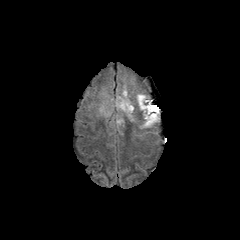
FLAIR magnetic resonance.
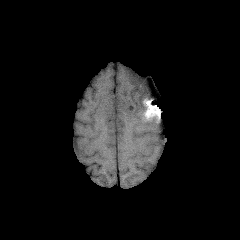
T1-weighted MR image of the same slice.
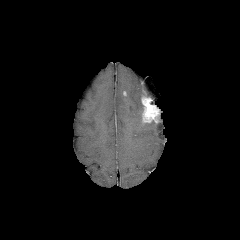
Post-contrast T1-weighted MR image.
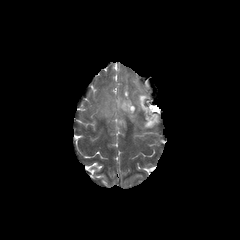
Same slice, T2-weighted MR.
edema: x1=98, y1=86, x2=147, y2=126; x1=140, y1=116, x2=158, y2=129 | enhancing tumor: x1=141, y1=96, x2=159, y2=123